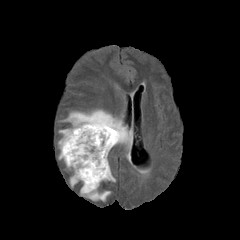
FLAIR magnetic resonance.
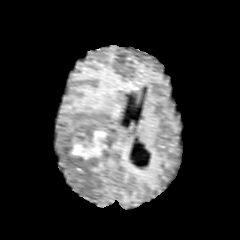
T1-weighted MR image.
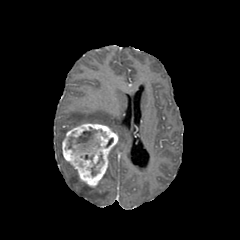
Post-contrast T1-weighted magnetic resonance.
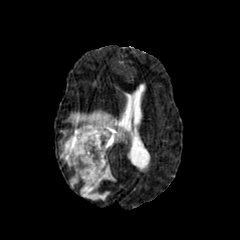
T2-weighted MR.
240x240 px, Brain
non-enhancing_tumor_core:
  - l=76, t=131, r=93, b=143
edema:
  - l=103, t=166, r=115, b=181
  - l=64, t=110, r=132, b=144
  - l=69, t=177, r=78, b=187
  - l=80, t=185, r=110, b=200
enhancing_tumor:
  - l=60, t=121, r=118, b=188